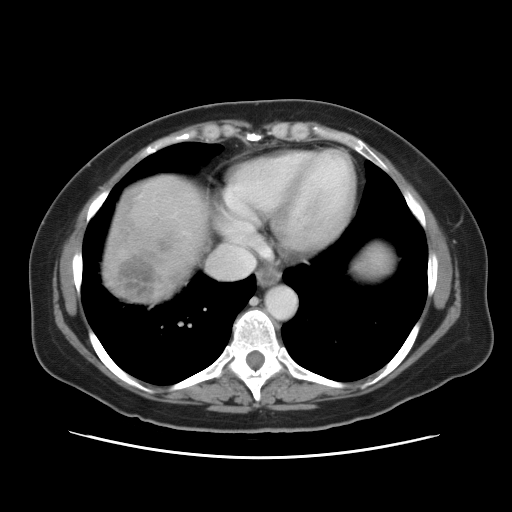 Abdomen; CT
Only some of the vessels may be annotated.
- hepatic vessel: [208, 237, 258, 278], [229, 222, 250, 231], [184, 232, 188, 234]
- liver tumor: [106, 190, 189, 301]